FLAIR magnetic resonance.
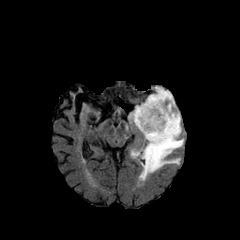
T1-weighted MR image.
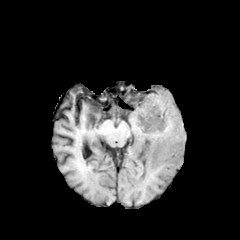
Post-contrast T1-weighted MR image.
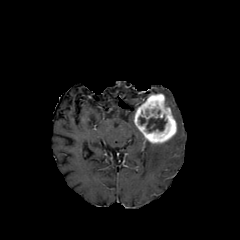
T2-weighted MRI.
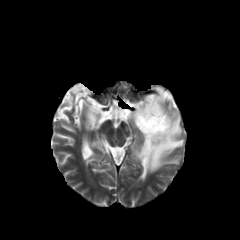
240x240 px; Head
The enhancing tumor appears at <box>134,93,175,144</box>. 2 edema regions appear at <box>127,111,135,123</box>, <box>130,86,184,181</box>. The non-enhancing tumor core is bounded by <box>147,118,166,131</box>.